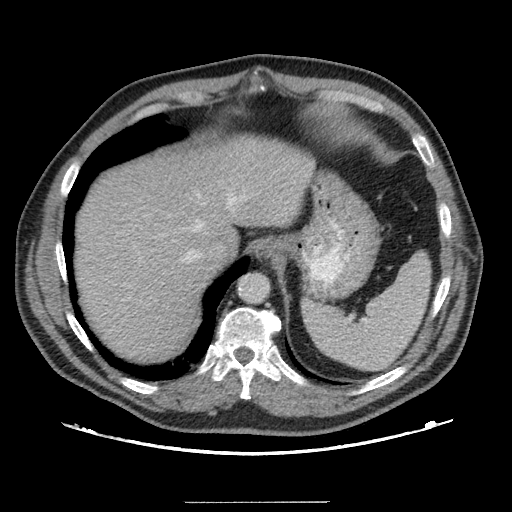 512x512 | CT slice | Liver
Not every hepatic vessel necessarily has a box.
- hepatic vessel: rect(202, 202, 205, 204); rect(189, 220, 204, 231); rect(229, 198, 234, 203); rect(180, 250, 202, 263)